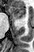
MR image, Image size 34x52, Hippocampus

The anterior hippocampus is at left=11, top=6, right=25, bottom=21.